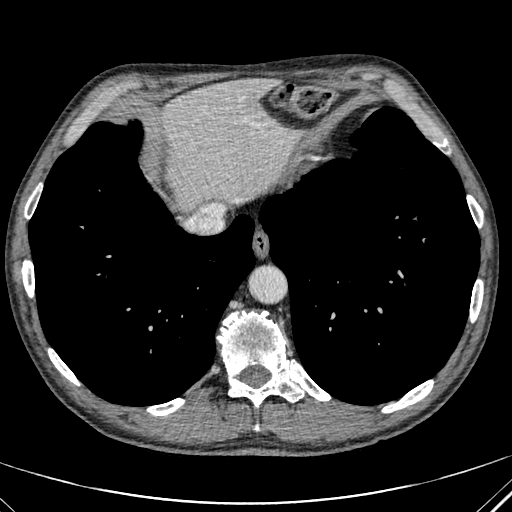
512x512 | Computed tomography | Abdomen

Liver: bounding box [x1=163, y1=78, x2=300, y2=211].